Field of view 240 mm wide, 1.00 mm slice spacing
FLAIR MR.
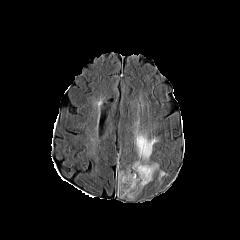
T1-weighted MRI.
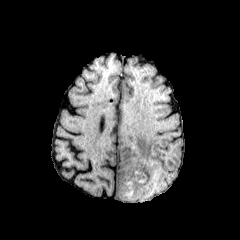
Post-contrast T1-weighted MRI.
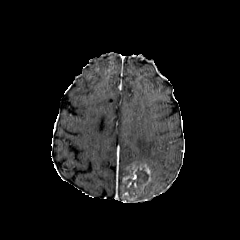
T2-weighted MRI.
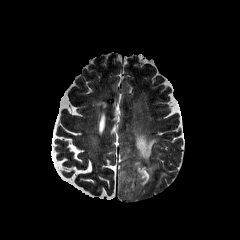
The non-enhancing tumor core is bounded by (136, 168, 148, 188). The edema is located at (133, 118, 167, 181). The enhancing tumor is bounded by (119, 161, 151, 201).